CT slice. Abdomen. 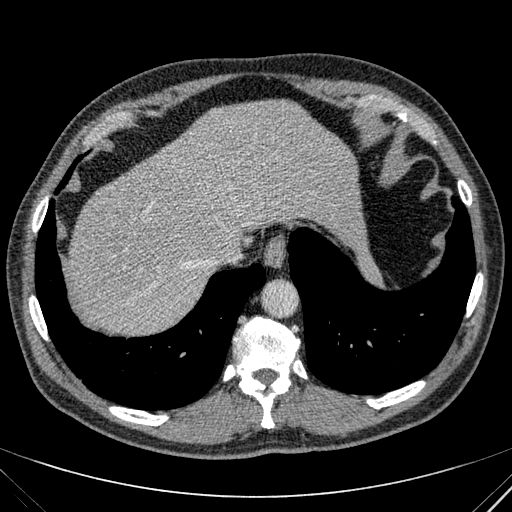

Annotated regions:
* liver: bbox=[66, 102, 368, 333]